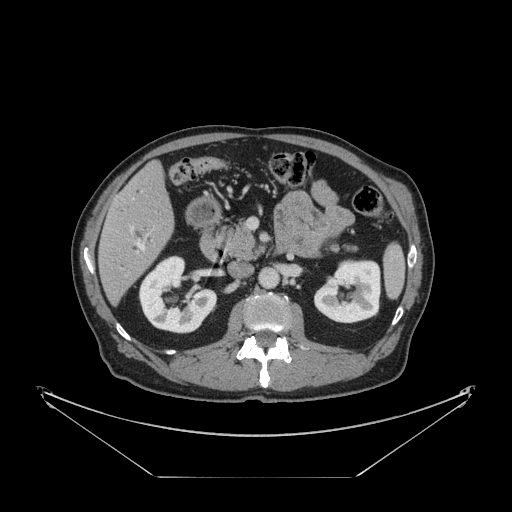 CT slice

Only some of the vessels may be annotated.
2 hepatic vessel regions are bounded by x1=130, y1=226, x2=132, y2=231; x1=134, y1=239, x2=143, y2=249.